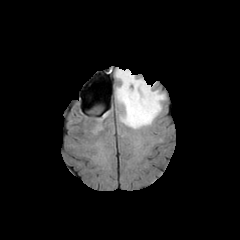
FLAIR MR.
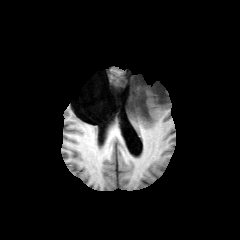
T1-weighted magnetic resonance of the same slice.
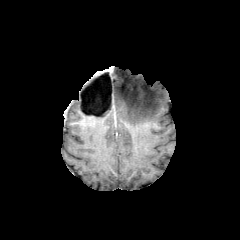
Post-contrast T1-weighted MR image of the same slice.
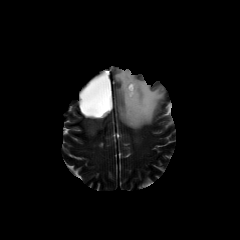
Same slice, T2-weighted MRI.
Head. 240x240 px.
edema:
  - bbox=[115, 69, 164, 129]